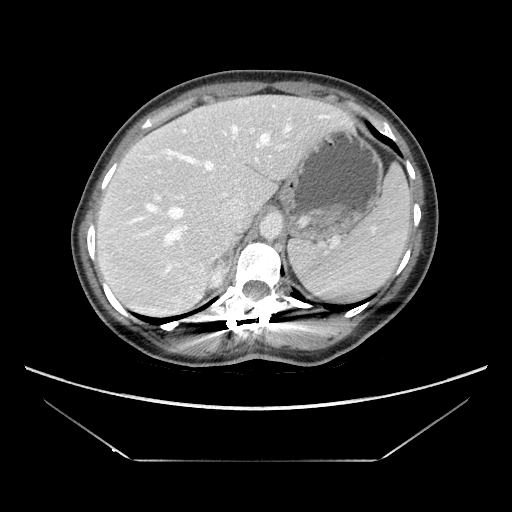 Liver. CT slice.

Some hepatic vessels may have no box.
Hepatic vessel: bounding box bbox(257, 135, 268, 147); bbox(166, 223, 187, 242); bbox(222, 199, 244, 221); bbox(148, 205, 184, 221); bbox(182, 157, 185, 157); bbox(234, 129, 235, 130); bbox(204, 161, 214, 170); bbox(169, 152, 176, 154).